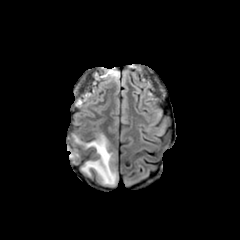
FLAIR MR.
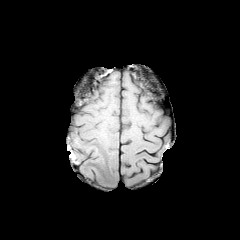
Same slice, T1-weighted magnetic resonance.
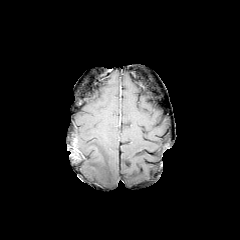
Post-contrast T1-weighted MR.
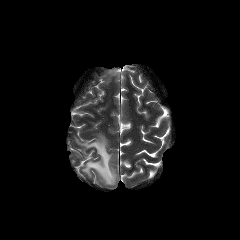
T2-weighted MRI.
The edema appears at bbox=[81, 134, 117, 185].